FLAIR MR image.
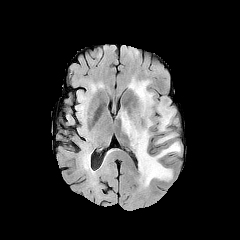
T1-weighted MR image.
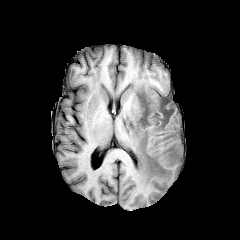
Post-contrast T1-weighted magnetic resonance.
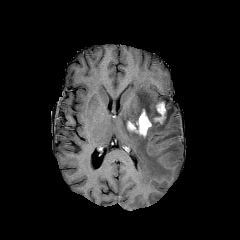
T2-weighted magnetic resonance.
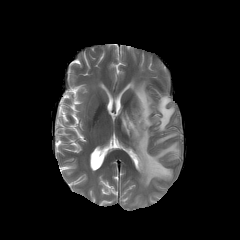
Brain | 240x240
Non-enhancing tumor core: <box>140,97,173,127</box>, <box>124,118,148,139</box>.
Enhancing tumor: <box>156,102,165,122</box>, <box>128,109,151,136</box>.
Edema: <box>162,97,172,108</box>, <box>120,79,180,186</box>.